FLAIR MR image.
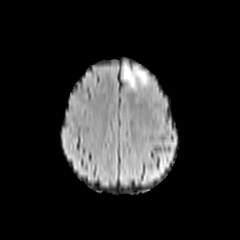
T1-weighted magnetic resonance.
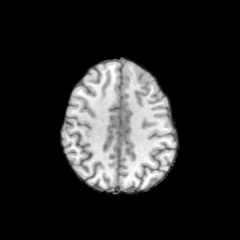
Post-contrast T1-weighted MR.
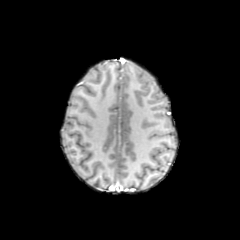
T2-weighted magnetic resonance.
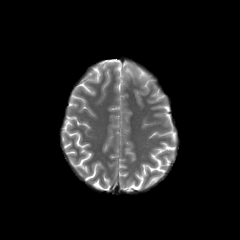
Brain.
Edema = x1=122 y1=64 x2=147 y2=88.